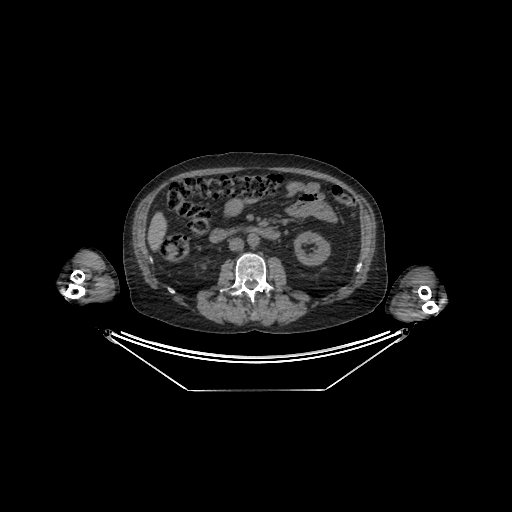 512x512, Liver, CT slice
The kidney appears at x1=293 y1=231 x2=330 y2=265. The liver is bounded by x1=148 y1=213 x2=166 y2=249.